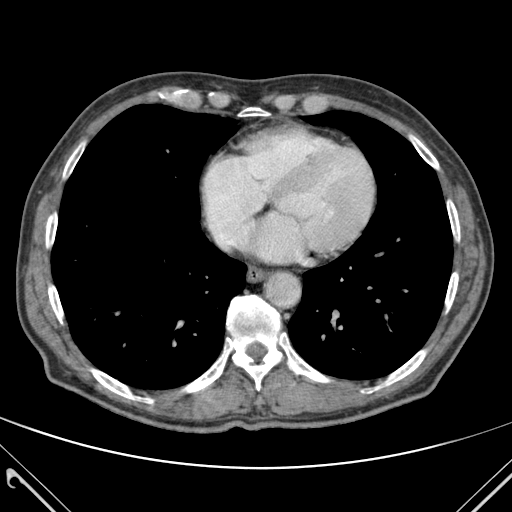 CT
Bone: bounding box region(385, 351, 425, 385); region(184, 295, 328, 392); region(63, 146, 81, 176); region(48, 282, 62, 323); region(445, 273, 458, 309); region(447, 201, 459, 239); region(46, 208, 57, 249); region(91, 369, 152, 403); region(411, 137, 438, 168); region(238, 108, 270, 116).
Lung: bounding box region(51, 104, 246, 389); region(288, 111, 452, 379).